Image size 512x512 | CT image | Liver | Slice index 29
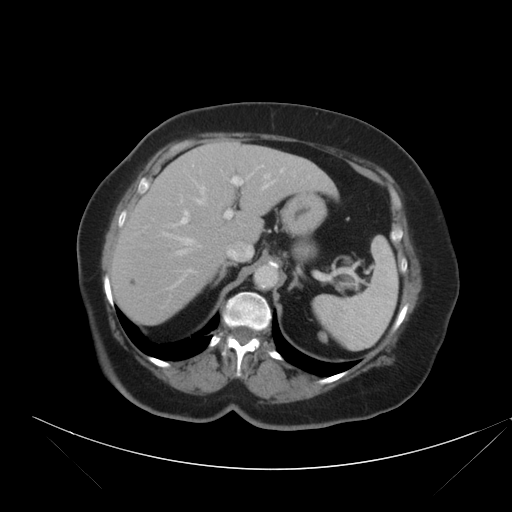

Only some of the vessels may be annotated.
11 hepatic vessel regions are bounded by (x1=231, y1=176, x2=243, y2=184), (x1=193, y1=180, x2=206, y2=204), (x1=262, y1=174, x2=273, y2=189), (x1=308, y1=176, x2=309, y2=177), (x1=246, y1=165, x2=264, y2=179), (x1=180, y1=194, x2=182, y2=201), (x1=170, y1=210, x2=189, y2=226), (x1=224, y1=210, x2=232, y2=218), (x1=162, y1=231, x2=200, y2=255), (x1=168, y1=268, x2=193, y2=289), (x1=291, y1=172, x2=294, y2=175).